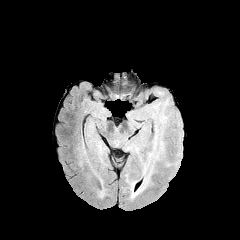
FLAIR MR image.
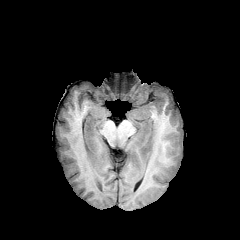
T1-weighted magnetic resonance.
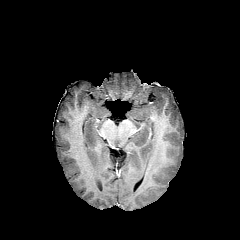
Post-contrast T1-weighted MR image.
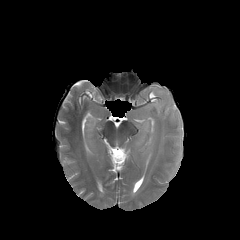
T2-weighted MR image.
240x240 px; Head
Findings:
- edema: <box>94,142,101,157</box>